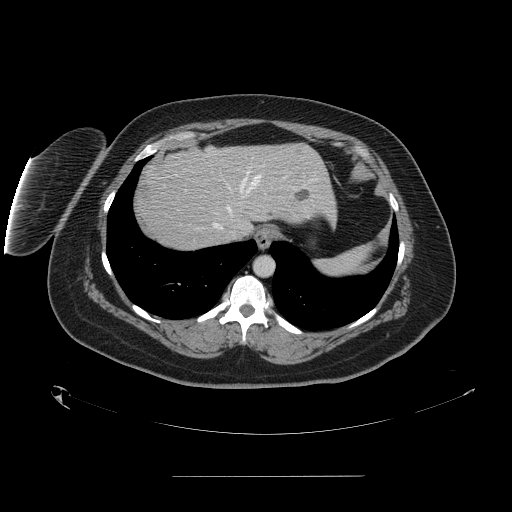
CT image; Image size 512x512

Spleen — bbox=[314, 246, 370, 277].